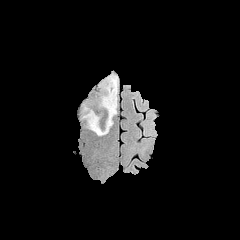
FLAIR MRI.
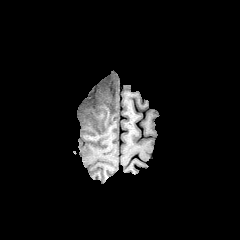
Same slice, T1-weighted MRI.
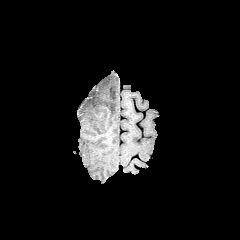
Post-contrast T1-weighted magnetic resonance.
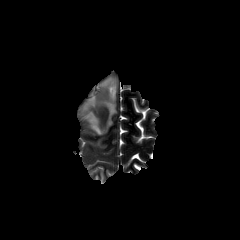
T2-weighted MRI.
Brain. 240x240.
Non-enhancing tumor core — left=104, top=78, right=114, bottom=89.
Edema — left=83, top=75, right=118, bottom=135.